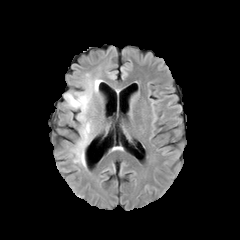
FLAIR magnetic resonance.
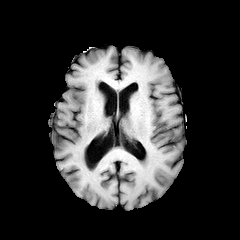
T1-weighted MR.
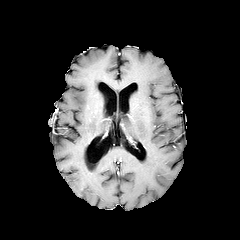
Post-contrast T1-weighted MRI.
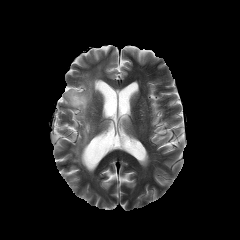
Same slice, T2-weighted MR.
Head.
Edema: bounding box (x1=64, y1=73, x2=104, y2=166).